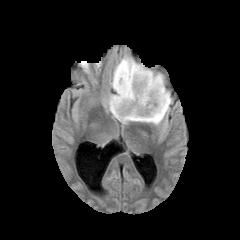
FLAIR MRI.
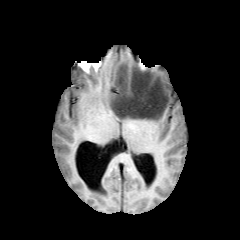
Same slice, T1-weighted MRI.
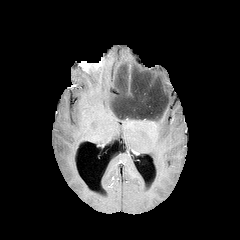
Post-contrast T1-weighted magnetic resonance.
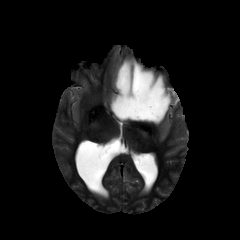
T2-weighted magnetic resonance.
Head
{"edema": ["(107,55,173,126)"], "non-enhancing_tumor_core": ["(112,64,169,120)"], "enhancing_tumor": ["(127,64,132,96)"]}